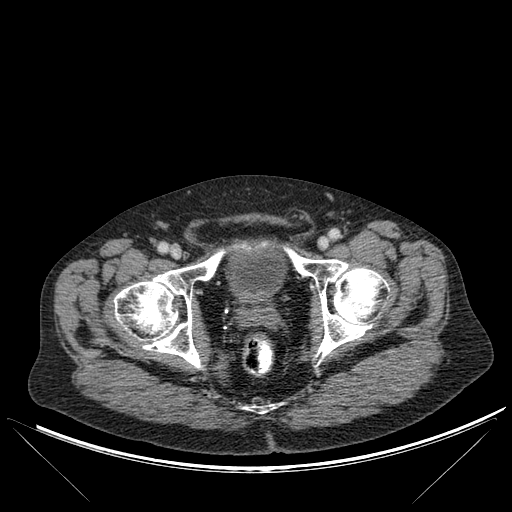
CT scan slice; 512x512 px
Bone: [284,248,387,357], [114,250,225,366], [250,404,275,413].